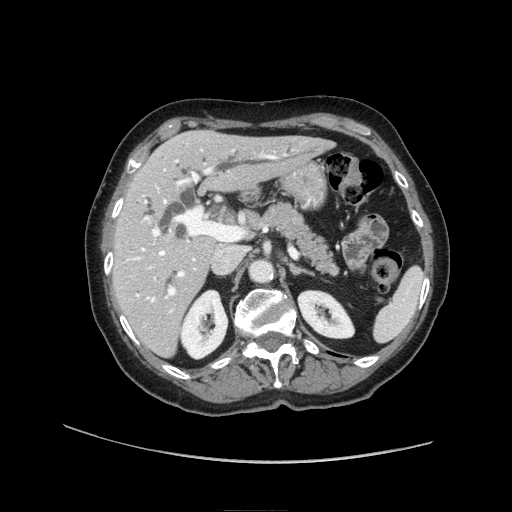
CT slice; Image size 512x512
The pancreas lies within (x1=267, y1=202, x2=335, y2=273).